CT | Slice index 69 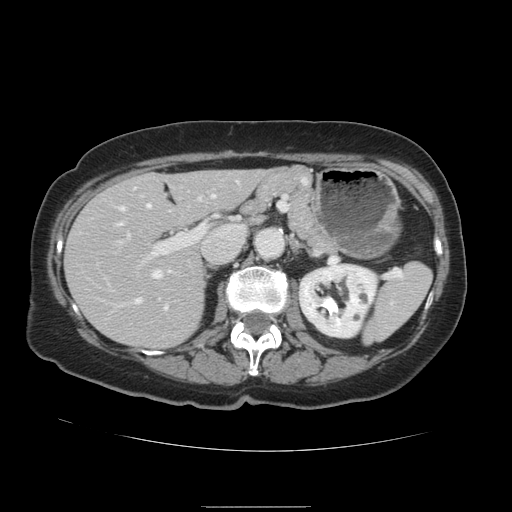 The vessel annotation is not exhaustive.
Hepatic vessel: [127,233,128,237], [236,181,237,182], [198,197,201,200], [152,270,160,277], [117,242,120,243], [146,204,150,207], [133,298,139,303], [155,248,163,251], [116,223,121,225], [118,206,123,210], [210,193,214,197], [144,252,154,261], [164,305,166,309].